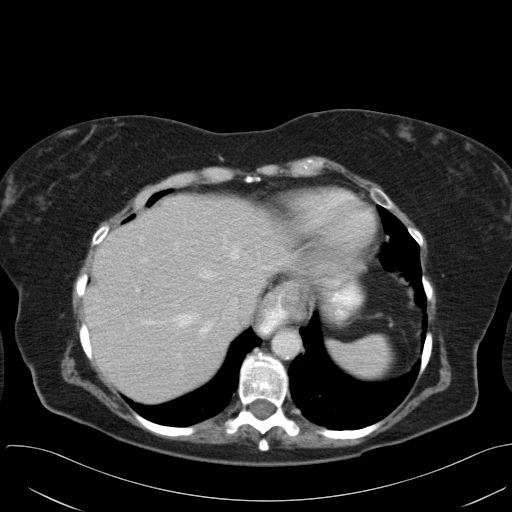 CT slice

* spleen: [x1=327, y1=336, x2=391, y2=380]